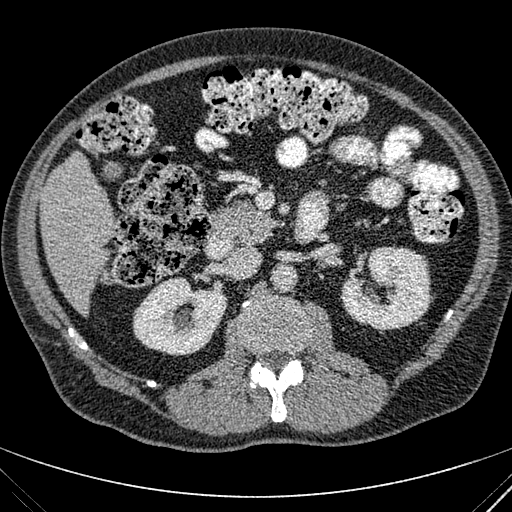
CT slice | 512x512 px | Liver
{"kidney": ["134:278:226:354", "341:247:429:329"], "liver": ["40:152:114:314"]}